Slice 32/49; 512x512; CT

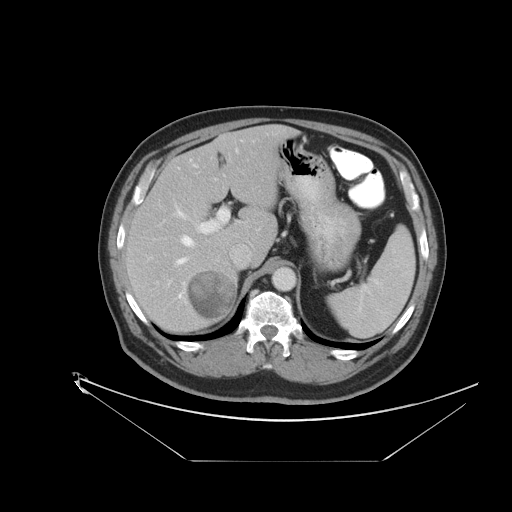

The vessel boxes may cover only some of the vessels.
Hepatic vessel: bounding box (194, 165, 196, 167), (197, 207, 229, 233), (179, 291, 184, 297), (176, 206, 185, 217), (176, 258, 187, 264), (180, 235, 194, 246), (182, 282, 184, 284).
Liver tumor: bounding box (187, 270, 236, 319).